Image size 512x512 | Slice index 528 | CT 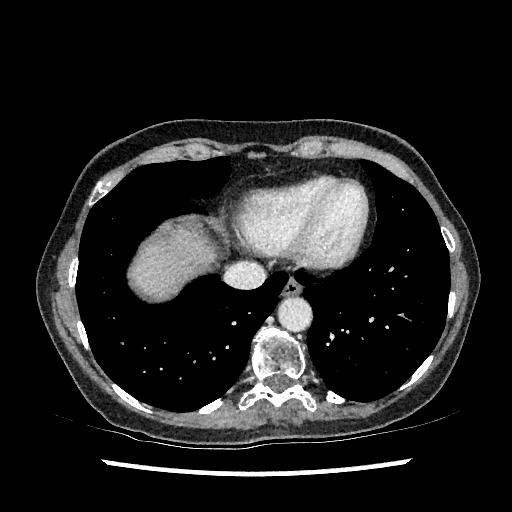

Liver = [x1=132, y1=230, x2=215, y2=297].